Computed tomography 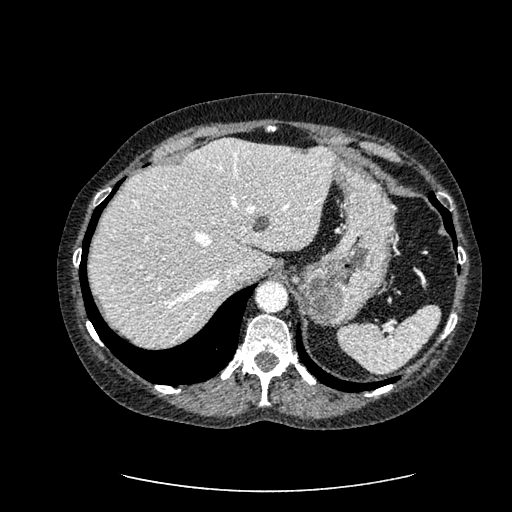 <segmentation>
  <liver>box=[88, 138, 333, 346]</liver>
  <hepatic_lesion>box=[290, 147, 310, 154]; box=[251, 215, 268, 231]</hepatic_lesion>
</segmentation>